512x512 px, Slice 30/565, CT image

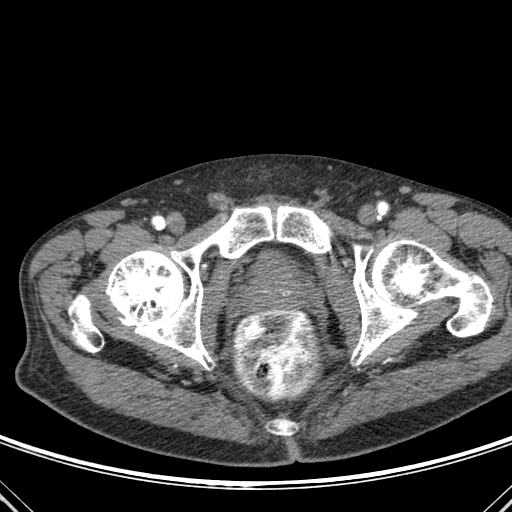
<segmentation>
  <bone>(273, 419, 293, 435), (68, 205, 332, 369), (352, 238, 493, 364)</bone>
</segmentation>